CT slice; Image size 512x512; Slice 84 of 102

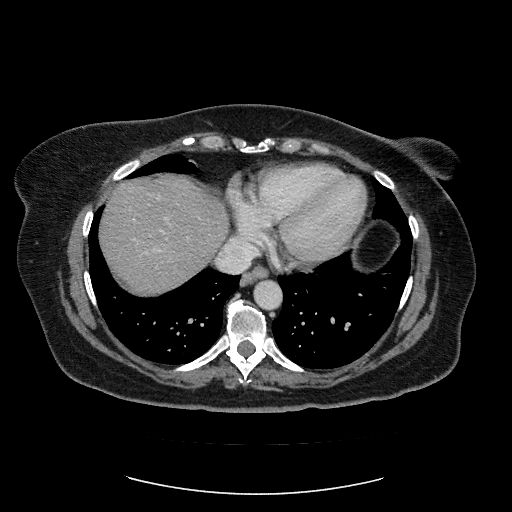

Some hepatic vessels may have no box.
Hepatic vessel: bounding box region(154, 249, 160, 251); region(165, 217, 169, 222); region(145, 251, 147, 253); region(158, 198, 160, 199).